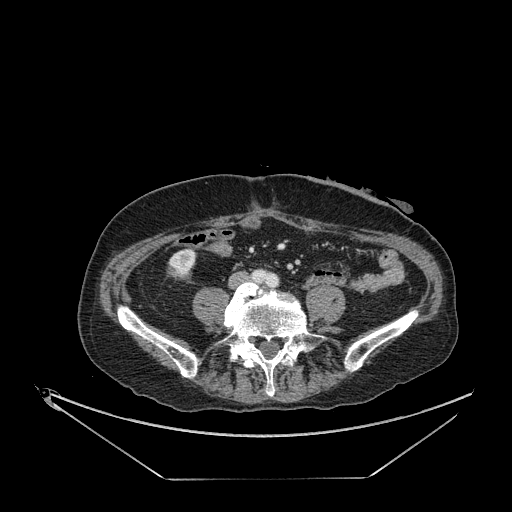

Computed tomography; Abdomen
The kidney is bounded by left=169, top=249, right=194, bottom=276.